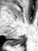 Hippocampus. MRI slice.

The posterior hippocampus is at left=9, top=37, right=24, bottom=44.